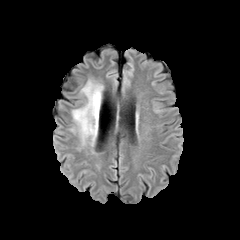
FLAIR MR.
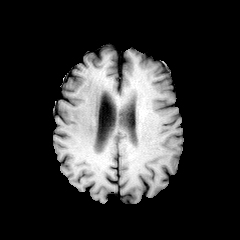
T1-weighted MR image of the same slice.
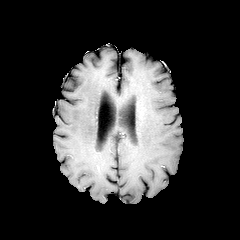
Post-contrast T1-weighted MR image of the same slice.
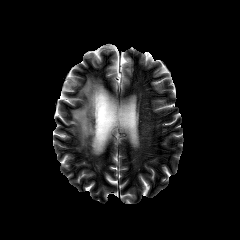
Same slice, T2-weighted MR.
240x240; Head
Edema: bounding box 70,78,103,146.